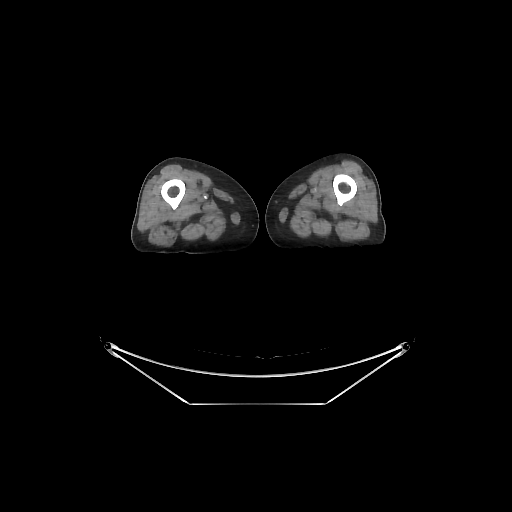
CT scan slice.

Bone — [161, 178, 185, 209], [333, 174, 356, 205].